Slice 65 of 155.
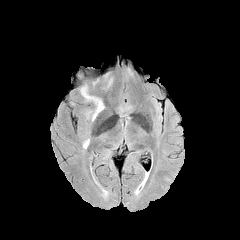
FLAIR MRI.
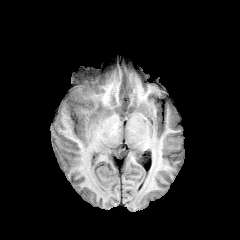
T1-weighted magnetic resonance.
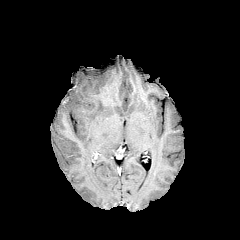
Post-contrast T1-weighted MRI.
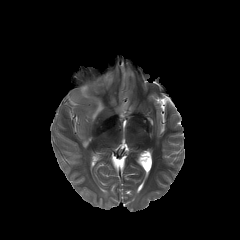
Same slice, T2-weighted MR.
edema: 80 86 104 121, 103 76 113 90